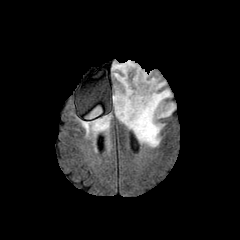
FLAIR MR image.
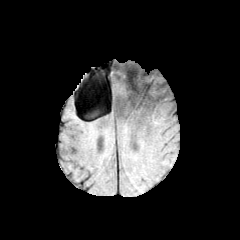
T1-weighted MRI.
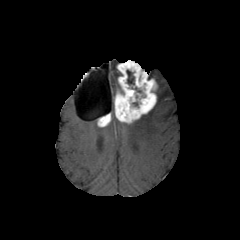
Same slice, post-contrast T1-weighted MR.
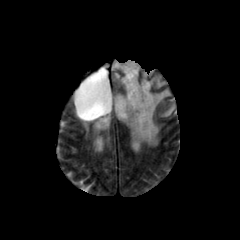
Same slice, T2-weighted MRI.
Brain
Findings:
• edema: <box>82,107,109,134</box>, <box>149,74,165,89</box>, <box>112,62,119,93</box>, <box>122,88,175,147</box>
• enhancing tumor: <box>97,114,110,126</box>, <box>114,60,157,121</box>
• non-enhancing tumor core: <box>126,70,134,84</box>